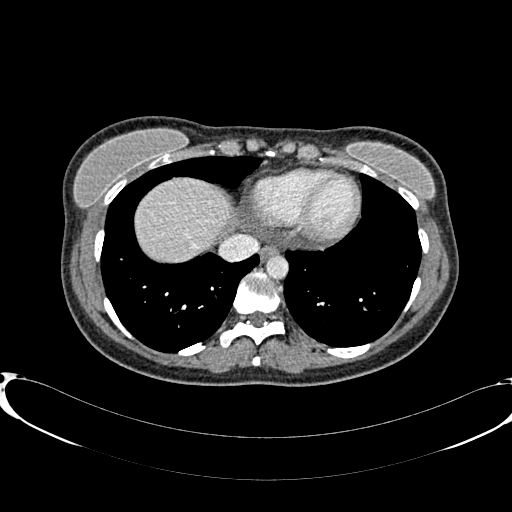 CT slice | Abdomen
Segmented structures:
- liver: (135,179,230,261)